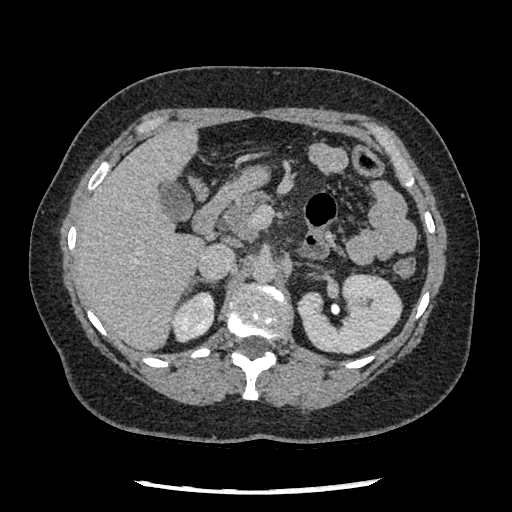 Computed tomography, 512x512
Pancreas: (224,193,266,236).